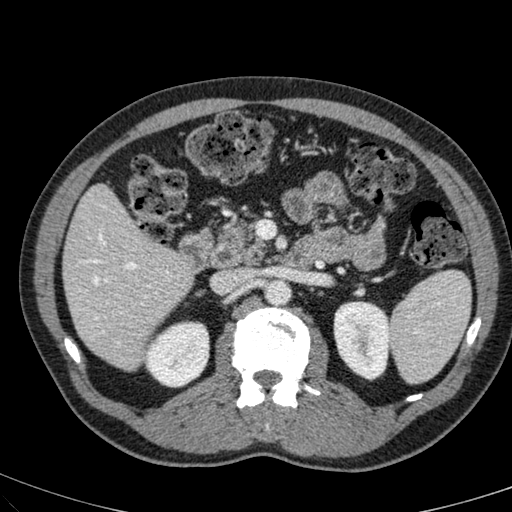
Abdomen. CT.

The liver is at box=[63, 185, 192, 369]. 2 kidney regions are bounded by box=[148, 324, 207, 384]; box=[335, 303, 388, 377].